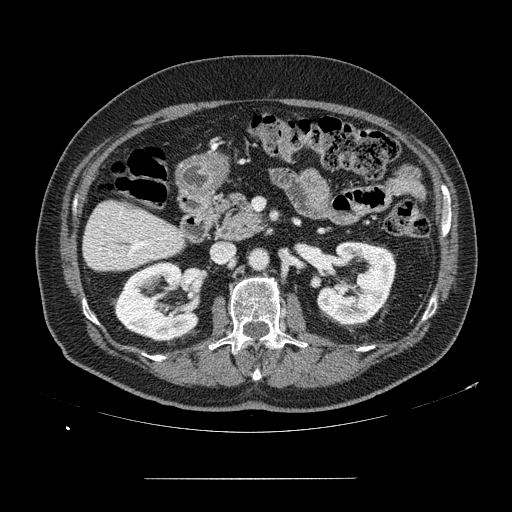 CT slice.

<segmentation>
  <pancreas>box(215, 193, 264, 241)</pancreas>
</segmentation>